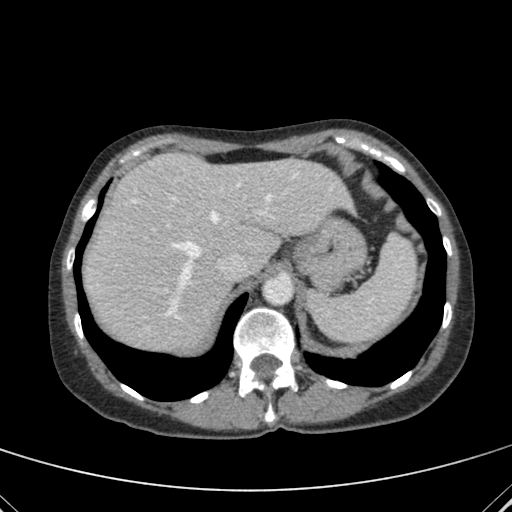
CT scan slice. 512x512. The liver appears at region(84, 153, 357, 349).